FLAIR magnetic resonance.
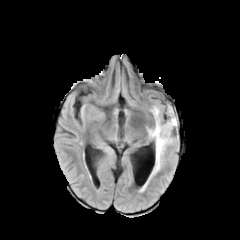
T1-weighted MR image.
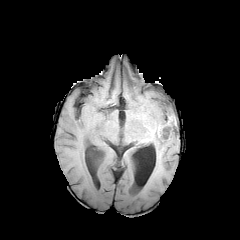
Post-contrast T1-weighted magnetic resonance.
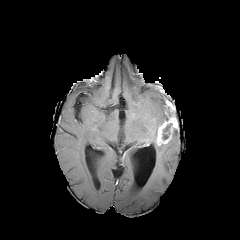
T2-weighted MR image.
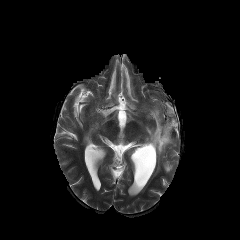
Head
The edema lies within region(147, 104, 178, 181). 2 enhancing tumor regions appear at region(156, 124, 169, 145); region(168, 114, 177, 128). The non-enhancing tumor core appears at region(162, 128, 170, 140).